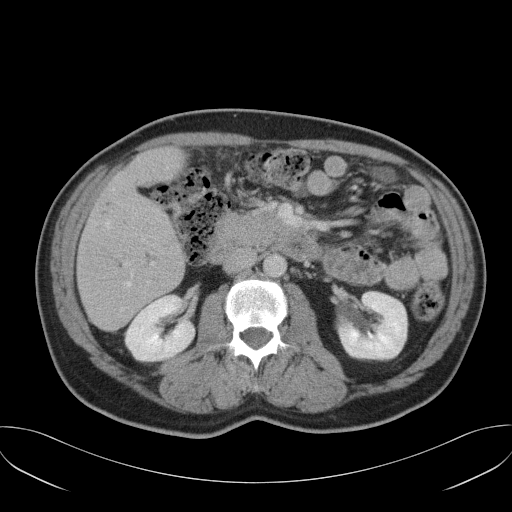

Computed tomography. Abdomen. Image size 512x512. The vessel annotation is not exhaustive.
Hepatic vessel: <box>151,261,153,264</box>.